CT slice. 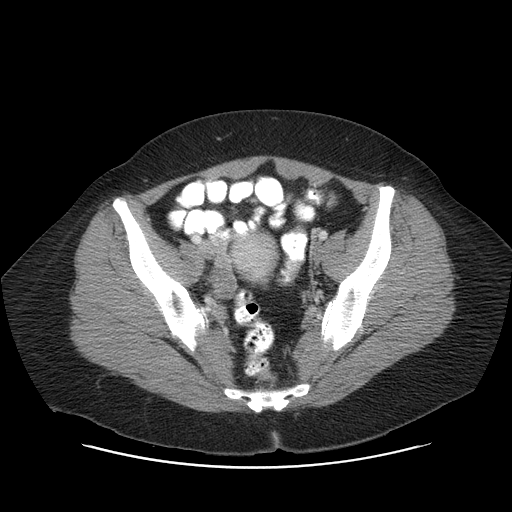
The colon tumor appears at region(281, 260, 301, 280).